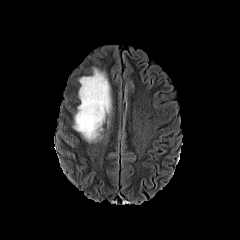
FLAIR MRI.
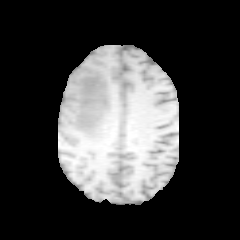
T1-weighted MRI of the same slice.
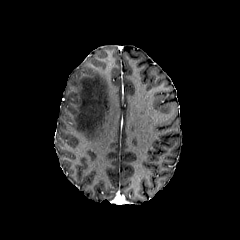
Post-contrast T1-weighted MR image.
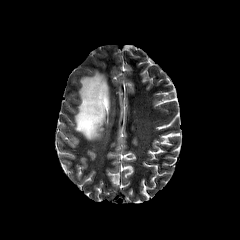
T2-weighted MRI of the same slice.
Head
The edema is at {"x1": 74, "y1": 70, "x2": 112, "y2": 142}.